Brain
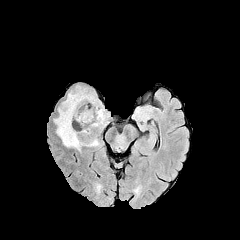
FLAIR MR.
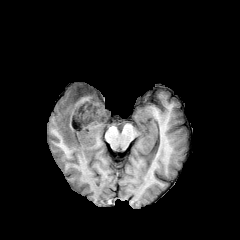
T1-weighted MR image.
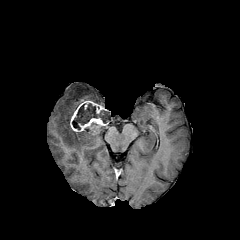
Post-contrast T1-weighted MRI of the same slice.
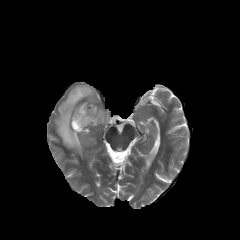
Same slice, T2-weighted MR.
Non-enhancing tumor core = bbox(72, 103, 107, 130).
Edema = bbox(88, 138, 97, 146); bbox(53, 85, 99, 152).
Enhancing tumor = bbox(70, 101, 108, 131).